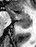

Hippocampus. MRI.
Posterior hippocampus — box(15, 20, 30, 27).
Anterior hippocampus — box(10, 10, 29, 19).